CT image, Slice 56/87
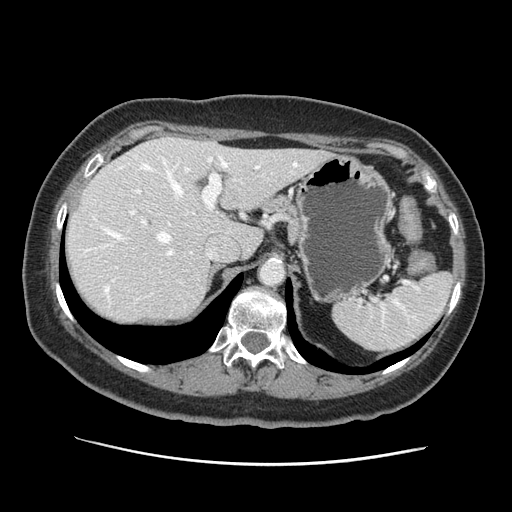
Annotated regions:
- spleen: left=333, top=274, right=450, bottom=351